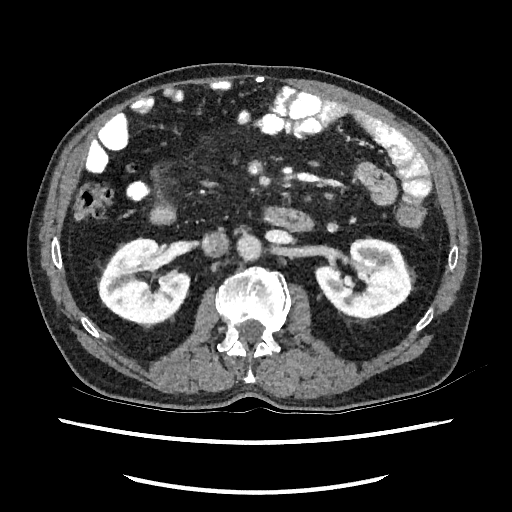

Computed tomography
Annotated regions:
- kidney: 315 238 412 318, 98 237 190 327